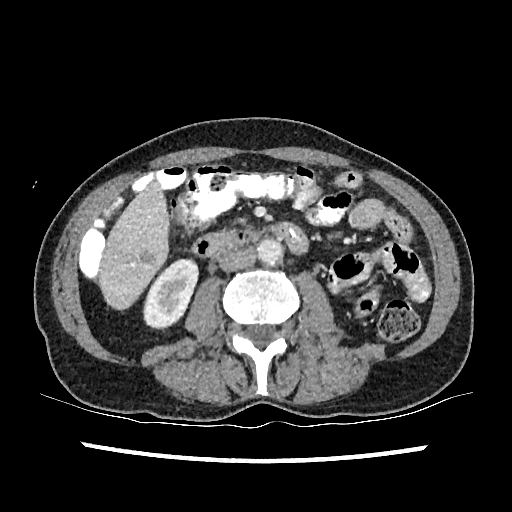
CT. 512x512 px. Liver: bounding box x1=101 y1=180 x2=167 y2=308.
Kidney: bounding box x1=144 y1=260 x2=197 y2=326.
Liver lesion: bounding box x1=140 y1=250 x2=155 y2=263.